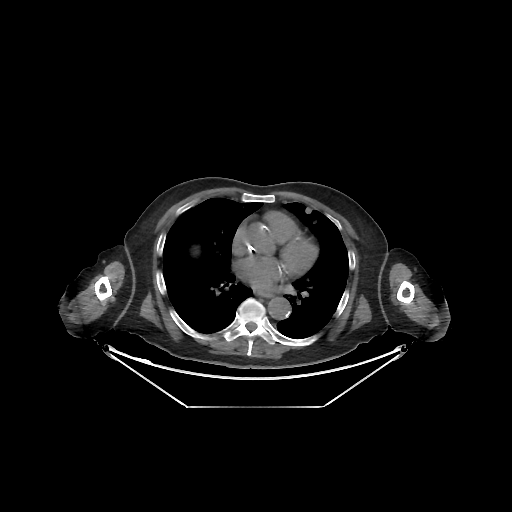 Computed tomography; Chest
Bone: [x1=94, y1=276, x2=111, y2=300], [x1=224, y1=299, x2=315, y2=354], [x1=157, y1=235, x2=164, y2=253], [x1=337, y1=292, x2=348, y2=314], [x1=397, y1=281, x2=414, y2=304], [x1=349, y1=255, x2=354, y2=268], [x1=242, y1=193, x2=274, y2=202], [x1=170, y1=311, x2=209, y2=338], [x1=156, y1=273, x2=165, y2=293].
Lung: [x1=162, y1=198, x2=263, y2=333], [x1=277, y1=202, x2=348, y2=338].